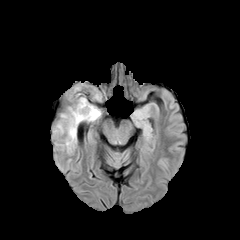
FLAIR MR image.
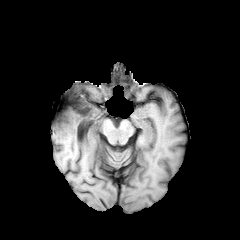
Same slice, T1-weighted MRI.
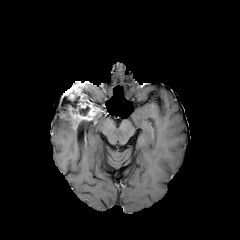
Post-contrast T1-weighted MR of the same slice.
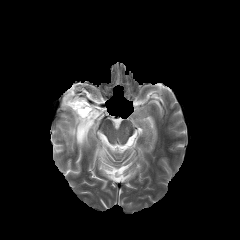
T2-weighted MR image of the same slice.
240x240.
Segmented structures:
- enhancing tumor: rect(65, 83, 101, 122)
- edema: rect(91, 91, 103, 107); rect(55, 117, 87, 150)
- non-enhancing tumor core: rect(75, 114, 98, 127); rect(80, 83, 101, 109); rect(62, 94, 79, 123); rect(79, 106, 89, 115)